Brain. Slice 47/155.
FLAIR MR image.
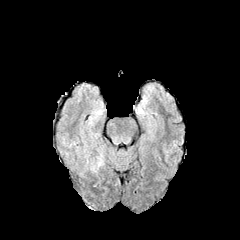
T1-weighted MR.
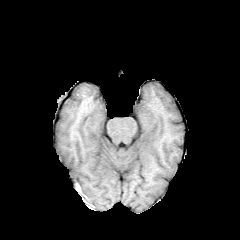
Post-contrast T1-weighted MR image.
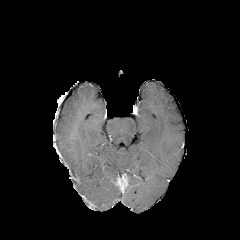
T2-weighted MRI.
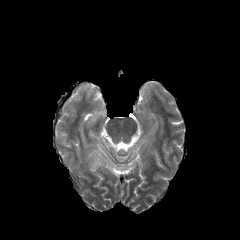
edema:
  - region(85, 144, 106, 173)